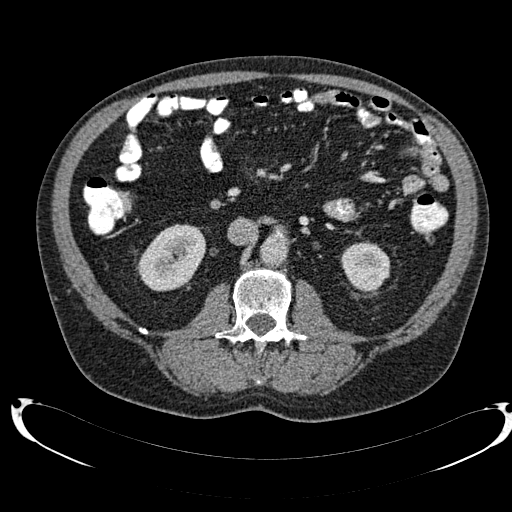
Computed tomography.
kidney: [x1=138, y1=224, x2=205, y2=291], [x1=341, y1=242, x2=389, y2=292]